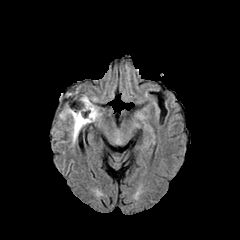
FLAIR MRI.
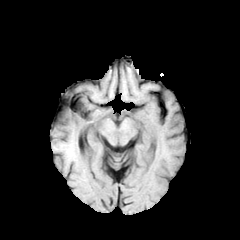
T1-weighted MR image.
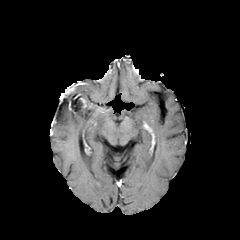
Same slice, post-contrast T1-weighted magnetic resonance.
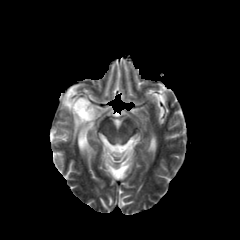
T2-weighted MR.
Brain
non-enhancing tumor core: x1=61 y1=91 x2=92 y2=113 | edema: x1=59 y1=94 x2=102 y2=144, x1=68 y1=92 x2=79 y2=101